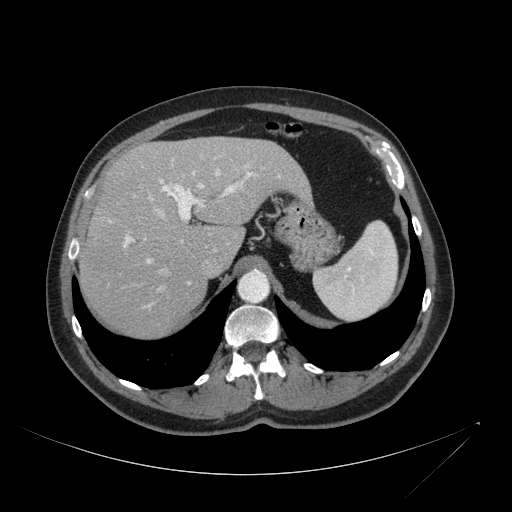

Image size 512x512, CT slice
The liver appears at <box>79,137,311,336</box>.